Computed tomography | Image width 367 mm

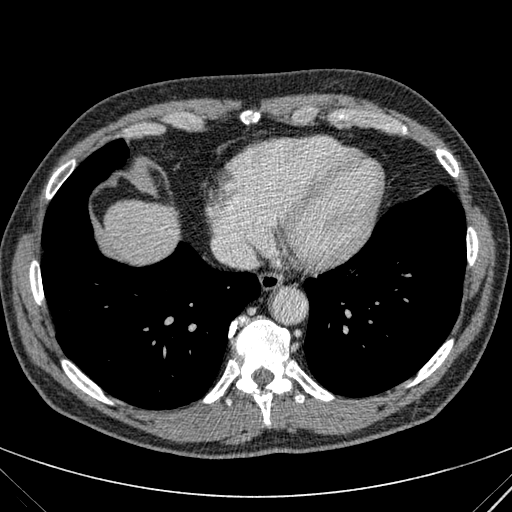
liver: <bbox>105, 201, 177, 262</bbox>